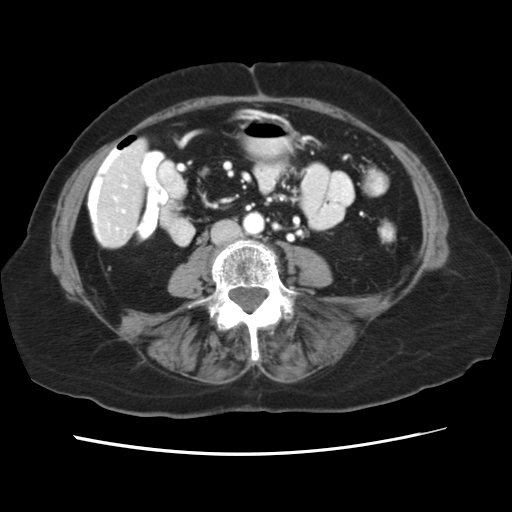
CT, Liver
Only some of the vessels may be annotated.
hepatic vessel: rect(123, 185, 126, 187); rect(125, 151, 126, 152); rect(117, 208, 124, 212); rect(114, 197, 117, 200); rect(116, 228, 118, 229)